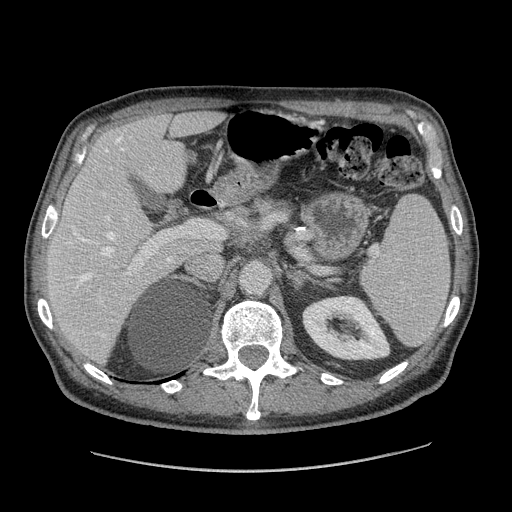
CT image, Image size 512x512

Segmented structures:
• pancreas: box(254, 196, 286, 216)